Slice index 35 | 240x240
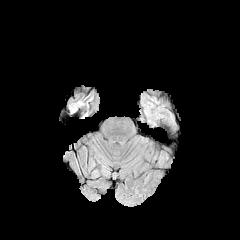
FLAIR MRI.
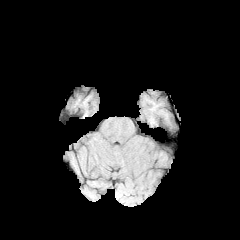
T1-weighted MR.
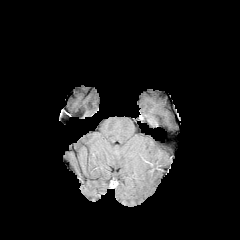
Post-contrast T1-weighted MR image.
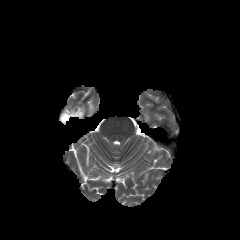
T2-weighted MR image.
Edema = (69, 101, 82, 113).